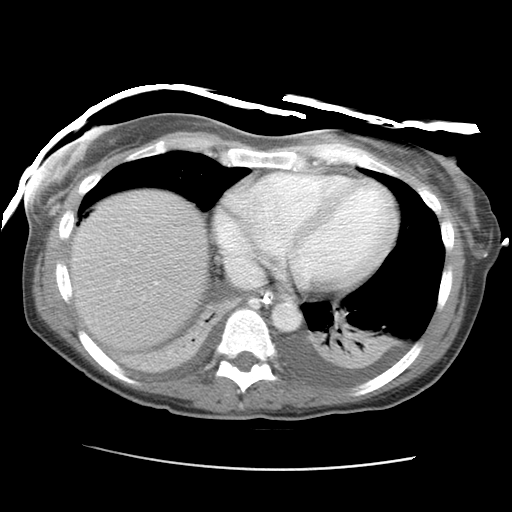 CT scan slice

liver:
  - region(69, 190, 206, 350)